CT. 512x512. Abdomen.

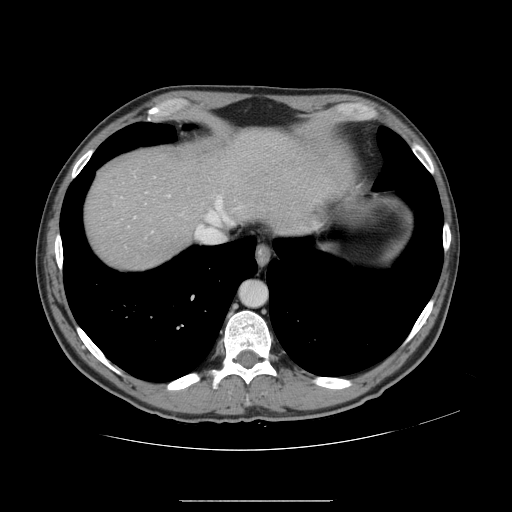

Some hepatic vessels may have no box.
hepatic_vessel:
  - <bbox>197, 196, 231, 241</bbox>